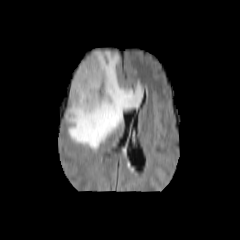
FLAIR MR.
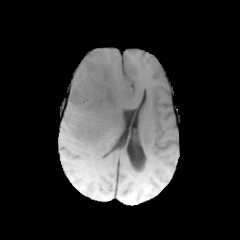
T1-weighted MRI of the same slice.
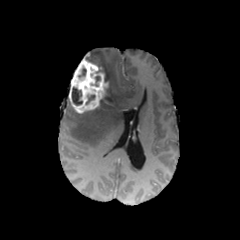
Post-contrast T1-weighted magnetic resonance.
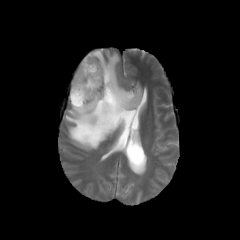
Same slice, T2-weighted MR image.
Image size 240x240
<segmentation>
  <edema>[65, 49, 142, 150]</edema>
  <non-enhancing_tumor_core>[89, 60, 109, 86], [99, 88, 108, 106], [71, 88, 83, 105]</non-enhancing_tumor_core>
  <enhancing_tumor>[68, 57, 108, 113]</enhancing_tumor>
</segmentation>